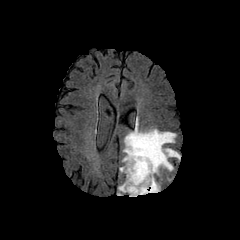
FLAIR MR image.
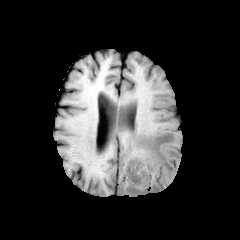
T1-weighted MRI of the same slice.
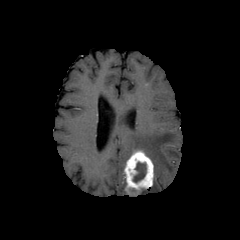
Post-contrast T1-weighted MR image of the same slice.
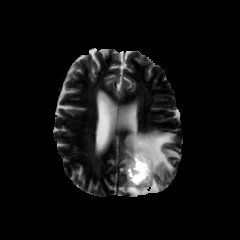
T2-weighted MRI.
Head
enhancing_tumor:
  - box(123, 149, 155, 196)
edema:
  - box(117, 182, 125, 195)
  - box(122, 116, 180, 194)
non-enhancing_tumor_core:
  - box(134, 163, 146, 182)